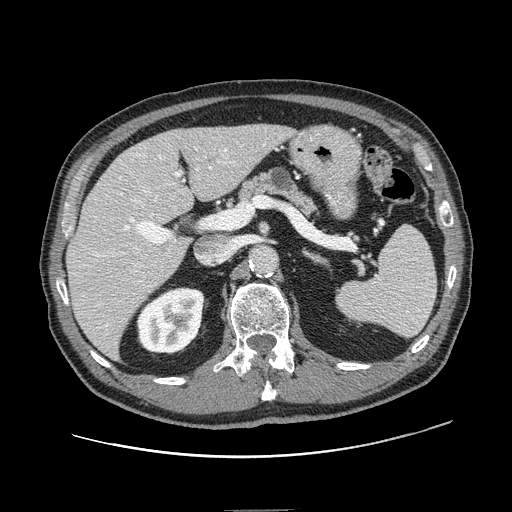

CT image
The pancreatic tumor is located at box=[270, 167, 291, 190]. The pancreas lies within box=[237, 165, 321, 220].